Brain | Image size 240x240 | Slice 77 of 155
FLAIR magnetic resonance.
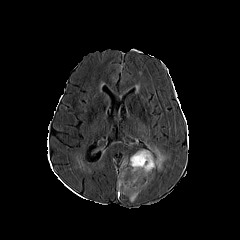
T1-weighted magnetic resonance.
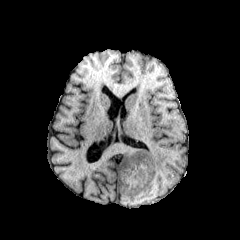
Post-contrast T1-weighted MR.
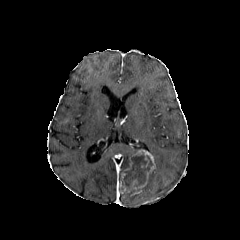
T2-weighted magnetic resonance.
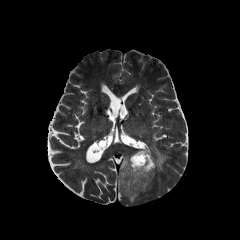
<segmentation>
  <non-enhancing_tumor_core>123,156,151,187; 145,167,157,188</non-enhancing_tumor_core>
  <enhancing_tumor>119,149,156,195</enhancing_tumor>
  <edema>144,142,168,171; 129,194,138,201</edema>
</segmentation>